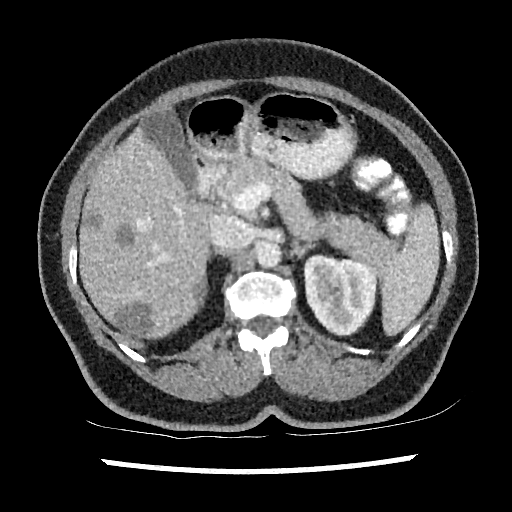

CT image, Liver, 512x512 px
Focal liver lesion: (83,214,101,230), (114,303,153,337), (195,280,205,302), (116,225,133,246).
Liver: (79,129,209,338).
Kidney: (305,256,375,334).